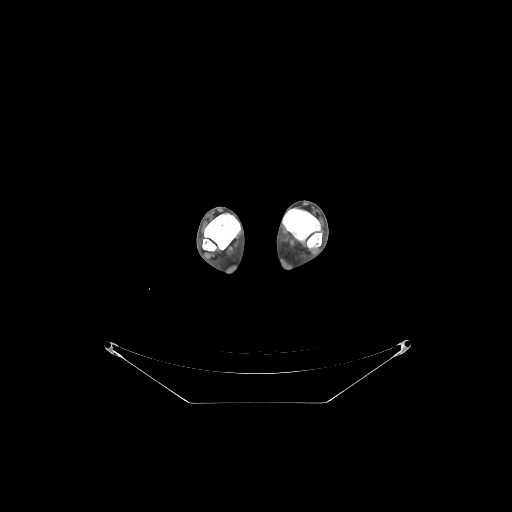

CT

bone: l=202, t=213, r=240, b=251; l=282, t=209, r=322, b=248